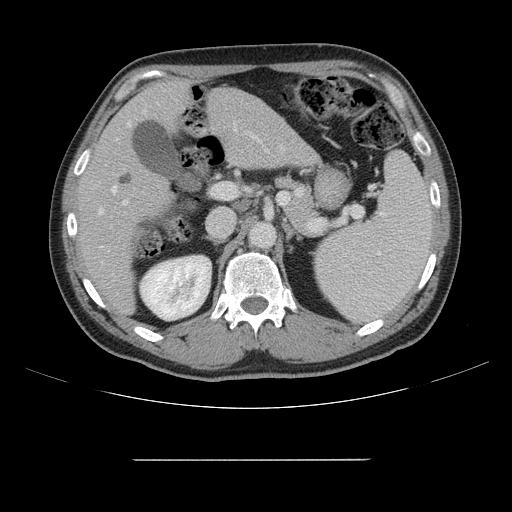

CT image; Liver; 512x512 px
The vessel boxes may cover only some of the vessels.
{"liver_tumor": ["117, 170, 133, 187"], "hepatic_vessel": ["246, 131, 269, 152", "280, 146, 284, 150", "234, 127, 236, 130", "123, 200, 128, 204", "99, 208, 103, 214", "102, 262, 103, 263", "112, 187, 116, 193", "127, 121, 130, 126"]}